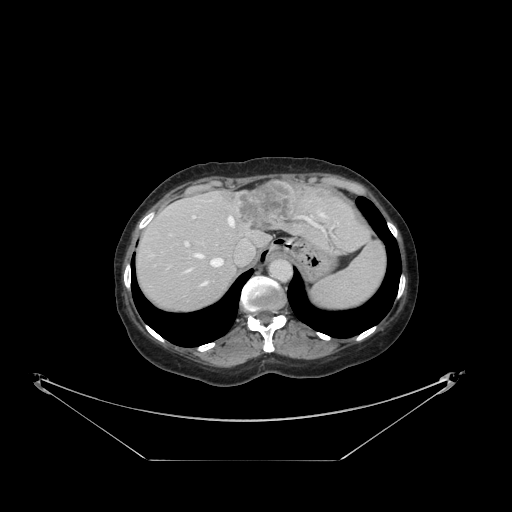 CT image. 512x512 px. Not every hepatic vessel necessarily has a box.
9 hepatic vessel regions appear at 235, 244, 254, 263; 185, 241, 188, 245; 210, 257, 224, 266; 185, 269, 191, 272; 194, 253, 204, 258; 201, 281, 207, 285; 321, 214, 324, 216; 227, 215, 234, 227; 193, 216, 194, 217. The liver tumor appears at 223, 181, 296, 229.